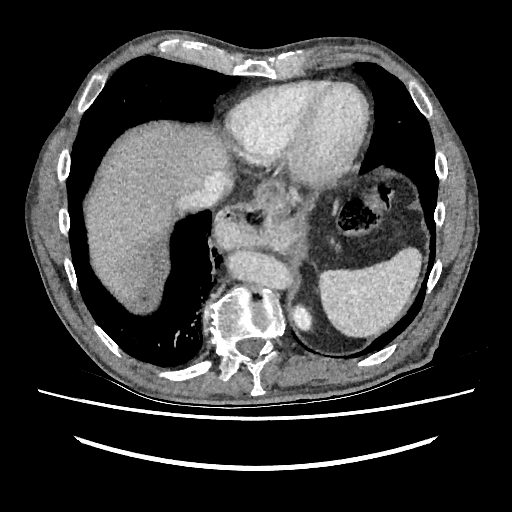

CT. Abdomen.
focal_liver_lesion:
  - l=119, t=234, r=166, b=291
liver:
  - l=85, t=124, r=233, b=301
kidney:
  - l=294, t=307, r=309, b=329